Liver; CT; Slice 106 of 164; 512x512 px 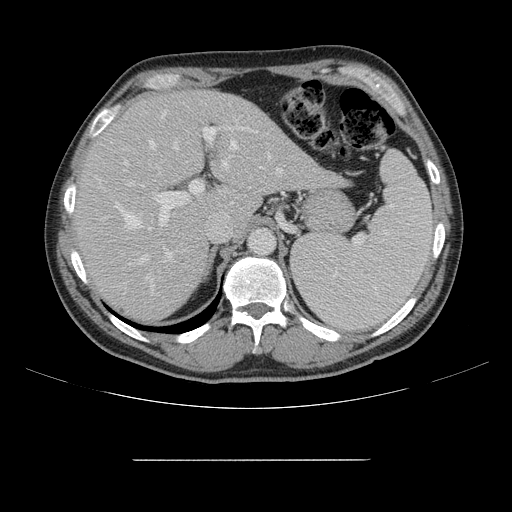 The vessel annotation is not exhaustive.
Principal 15 of 17 hepatic vessel regions — (x1=189, y1=180, x2=204, y2=193), (x1=239, y1=127, x2=257, y2=132), (x1=229, y1=141, x2=236, y2=148), (x1=145, y1=276, x2=147, y2=279), (x1=277, y1=168, x2=281, y2=172), (x1=222, y1=160, x2=226, y2=166), (x1=151, y1=284, x2=153, y2=294), (x1=163, y1=248, x2=170, y2=261), (x1=268, y1=154, x2=270, y2=157), (x1=128, y1=183, x2=133, y2=184), (x1=123, y1=160, x2=127, y2=163), (x1=115, y1=204, x2=139, y2=227), (x1=157, y1=192, x2=188, y2=226), (x1=203, y1=127, x2=216, y2=140), (x1=135, y1=257, x2=145, y2=263).